Liver. Image width 396 mm. Image size 512x512. Computed tomography.
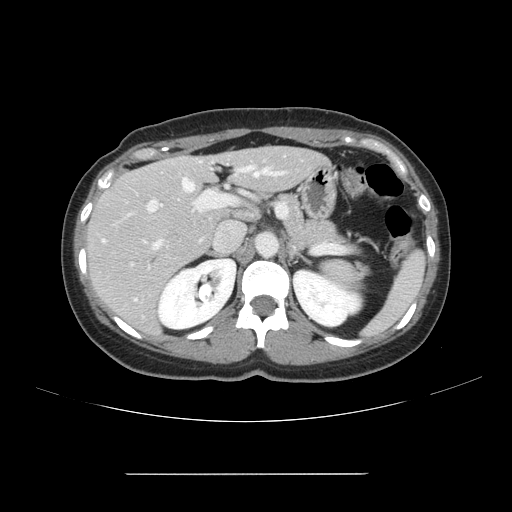

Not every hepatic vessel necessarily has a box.
Hepatic vessel at (154, 241, 161, 247), (102, 239, 105, 241), (182, 178, 194, 190), (263, 168, 284, 175), (148, 200, 161, 211), (134, 298, 136, 300), (240, 166, 259, 176).